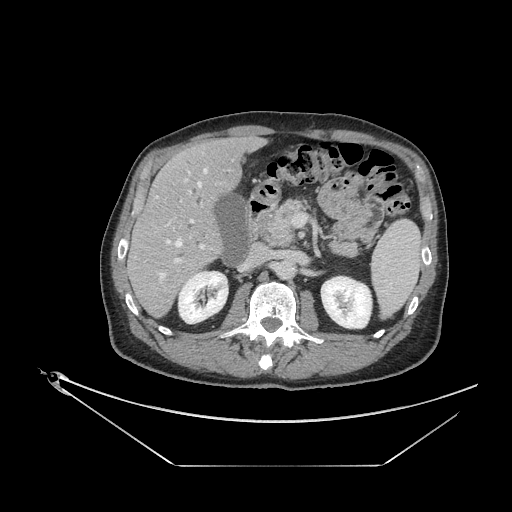

CT
pancreas:
  - bbox=[329, 237, 360, 257]
  - bbox=[265, 199, 311, 247]
pancreatic_tumor:
  - bbox=[278, 223, 291, 243]